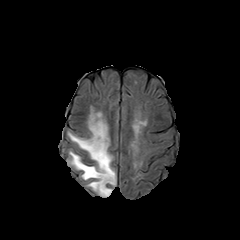
FLAIR MRI.
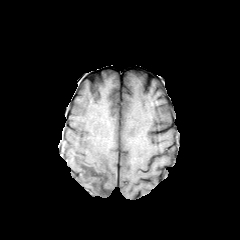
T1-weighted MR of the same slice.
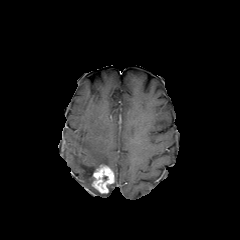
Post-contrast T1-weighted MR image.
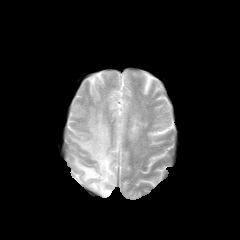
T2-weighted MR image of the same slice.
edema: [68,113,116,197] | enhancing tumor: [92,164,114,193]